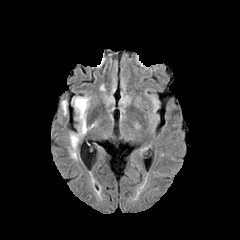
FLAIR magnetic resonance.
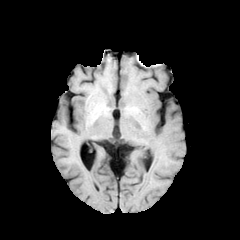
T1-weighted MR of the same slice.
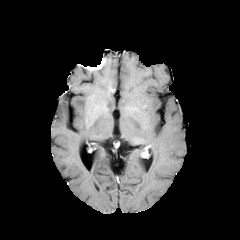
Same slice, post-contrast T1-weighted magnetic resonance.
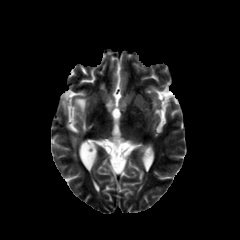
Same slice, T2-weighted MR.
Image size 240x240 | Brain
{"edema": ["<bbox>61, 100, 68, 114</bbox>", "<bbox>69, 95, 92, 158</bbox>"]}